512x512 px, CT image, Slice index 137

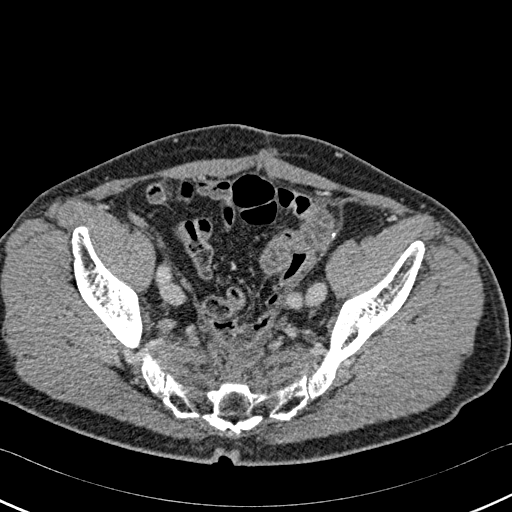 4 bone regions are bounded by (left=138, top=344, right=198, bottom=417), (left=71, top=227, right=143, bottom=348), (left=202, top=383, right=268, bottom=434), (left=270, top=241, right=424, bottom=420).